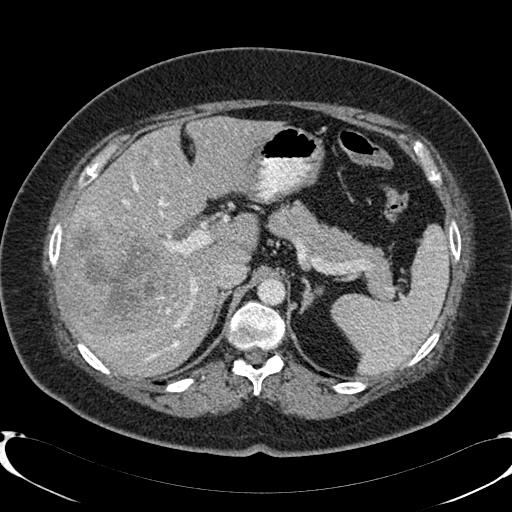

CT. Abdomen.
Hepatic lesion: (140, 156, 148, 164), (62, 216, 175, 332).
Liver: (61, 118, 280, 376).